Head
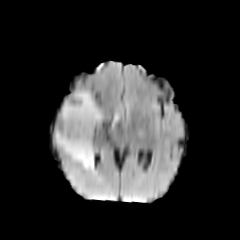
FLAIR MR image.
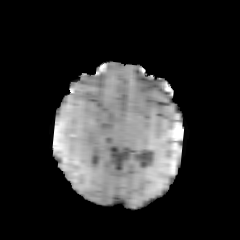
T1-weighted MRI.
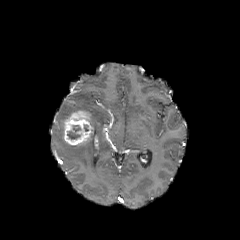
Post-contrast T1-weighted magnetic resonance.
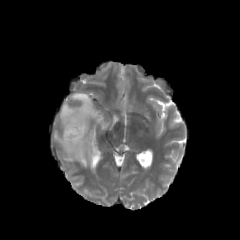
Same slice, T2-weighted MR.
non-enhancing tumor core: bbox=[67, 125, 81, 140] | edema: bbox=[53, 92, 103, 169] | enhancing tumor: bbox=[62, 110, 94, 145]